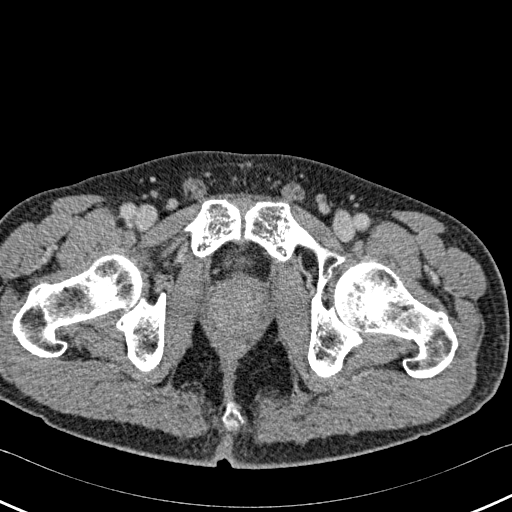 CT slice
3 bone regions are located at <box>9,254,165,371</box>, <box>185,200,457,377</box>, <box>223,402,242,428</box>.